Computed tomography, Abdomen

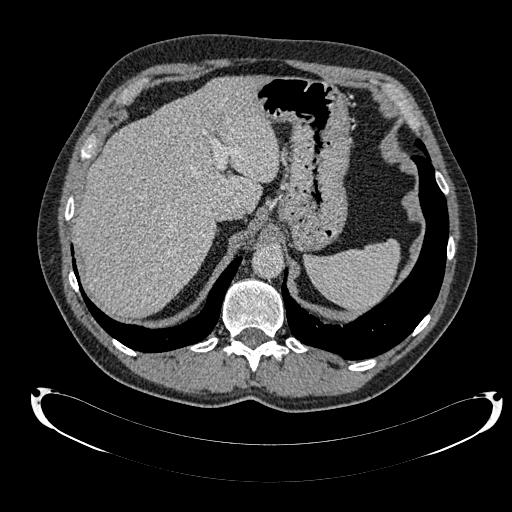 • liver: (75,76,279,316)